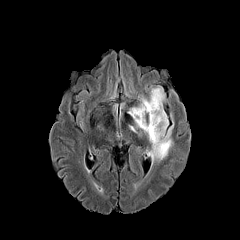
FLAIR MRI.
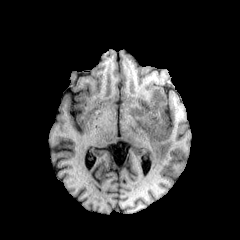
T1-weighted MR image.
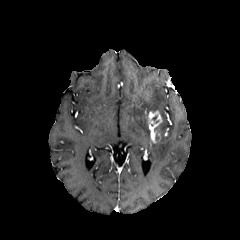
Post-contrast T1-weighted MR image of the same slice.
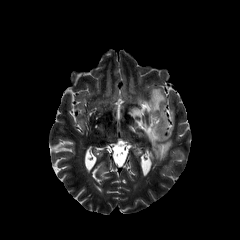
T2-weighted MR image.
non-enhancing_tumor_core:
  - x1=154 y1=122 x2=166 y2=136
edema:
  - x1=148 y1=122 x2=173 y2=168
  - x1=128 y1=107 x2=149 y2=139
  - x1=138 y1=88 x2=168 y2=126
enhancing_tumor:
  - x1=147 y1=110 x2=162 y2=141